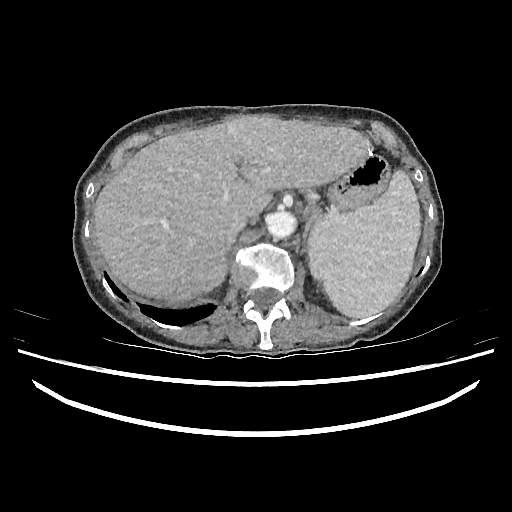 CT image.

Liver: x1=95 y1=116 x2=370 y2=300.